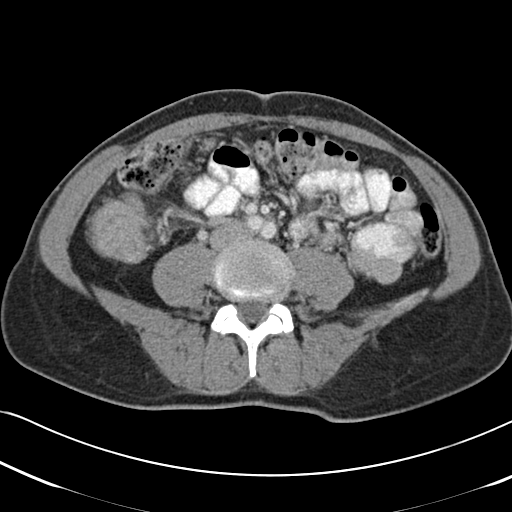 CT scan slice

- colon tumor: l=88, t=193, r=148, b=262